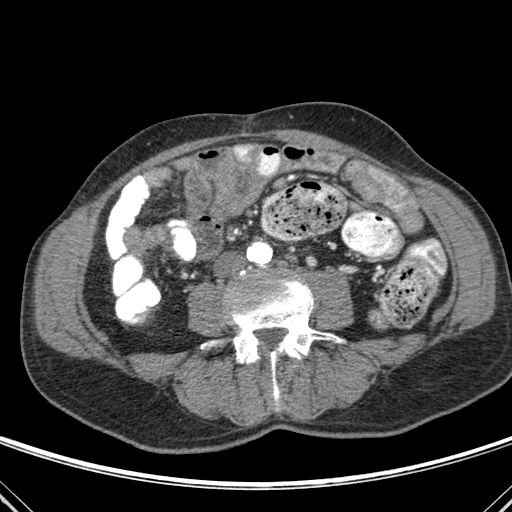

Computed tomography. 512x512 px.
Bone at l=201, t=341, r=218, b=347; l=227, t=273, r=342, b=403.